Computed tomography. Slice index 95. Image width 306 mm. Chest.

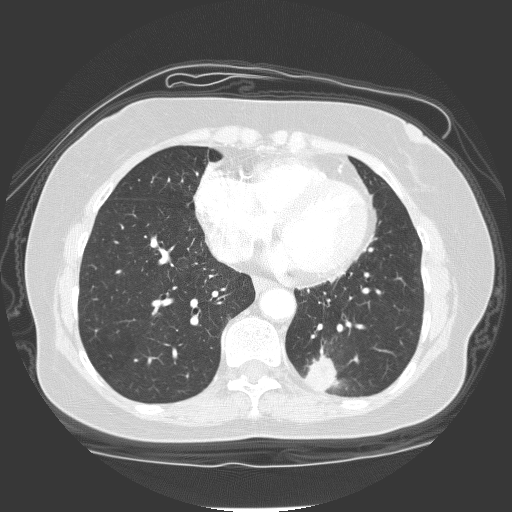

lung tumor: l=306, t=357, r=343, b=390